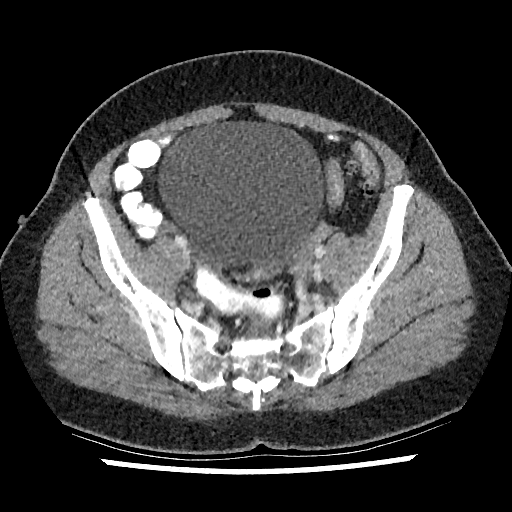 512x512 px; Computed tomography
The urinary bladder is located at {"x1": 158, "y1": 121, "x2": 323, "y2": 278}.